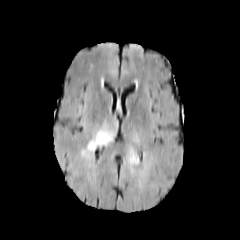
FLAIR magnetic resonance.
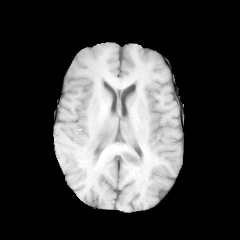
T1-weighted magnetic resonance.
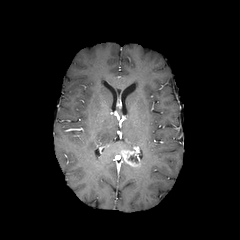
Post-contrast T1-weighted magnetic resonance of the same slice.
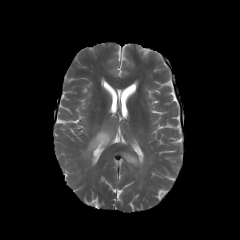
T2-weighted magnetic resonance.
Image size 240x240, Head
Annotated regions:
- edema: x1=81, y1=125, x2=114, y2=157
- non-enhancing tumor core: x1=127, y1=154, x2=138, y2=163
- enhancing tumor: x1=121, y1=149, x2=140, y2=166